Brain, Slice 108 of 155
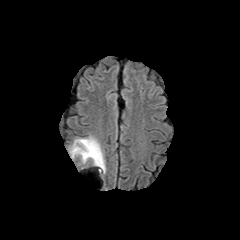
FLAIR MR.
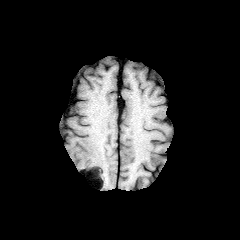
T1-weighted MR of the same slice.
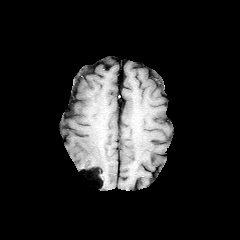
Post-contrast T1-weighted MR image.
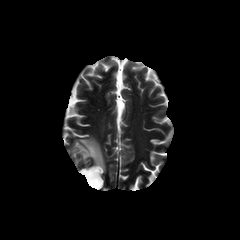
Same slice, T2-weighted magnetic resonance.
Findings:
* edema: 68 134 106 175